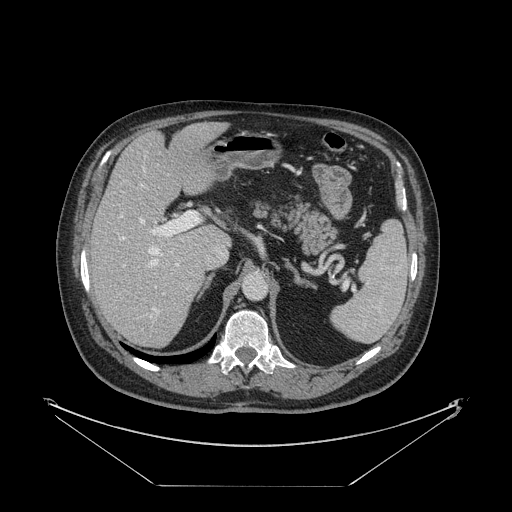

CT scan slice | Image size 512x512 | Abdomen

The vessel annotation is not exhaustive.
{
  "hepatic_vessel": [
    "119, 237, 123, 239",
    "152, 307, 158, 311",
    "140, 218, 143, 222"
  ]
}